Brain, Slice index 66
FLAIR magnetic resonance.
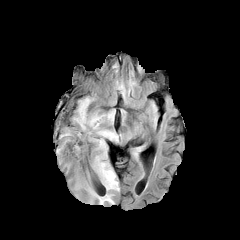
T1-weighted MR image.
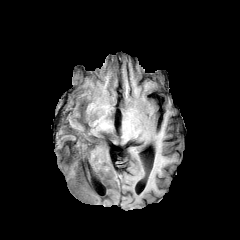
Post-contrast T1-weighted MR image.
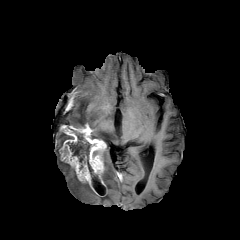
T2-weighted MR.
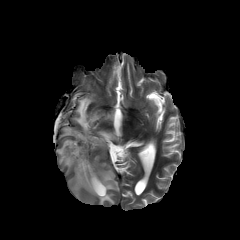
4 edema regions appear at region(59, 131, 67, 147); region(60, 159, 73, 169); region(72, 96, 121, 143); region(74, 147, 119, 204). The non-enhancing tumor core appears at region(59, 125, 105, 179). 4 enhancing tumor regions are located at region(72, 124, 105, 151); region(90, 155, 103, 176); region(76, 164, 90, 185); region(61, 126, 76, 141).